Image width 240 mm; Head
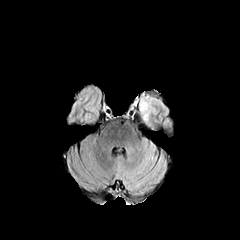
FLAIR MRI.
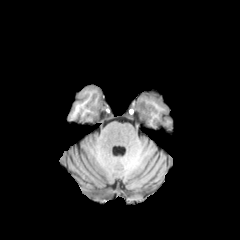
T1-weighted MR.
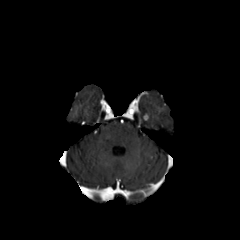
Post-contrast T1-weighted MRI.
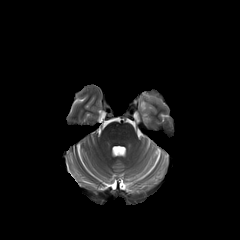
T2-weighted magnetic resonance.
Edema: bounding box bbox(138, 95, 159, 127).